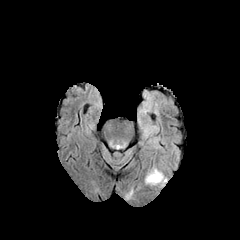
FLAIR MR image.
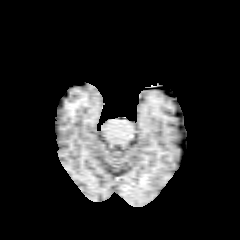
T1-weighted MR of the same slice.
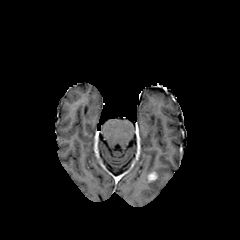
Post-contrast T1-weighted MRI.
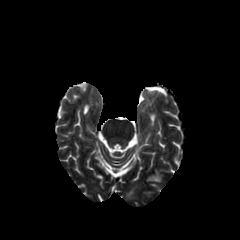
T2-weighted MR.
Brain.
Enhancing tumor — [x1=148, y1=172, x2=157, y2=180].
Edema — [x1=145, y1=165, x2=166, y2=186].